Slice 156 of 574, CT scan slice
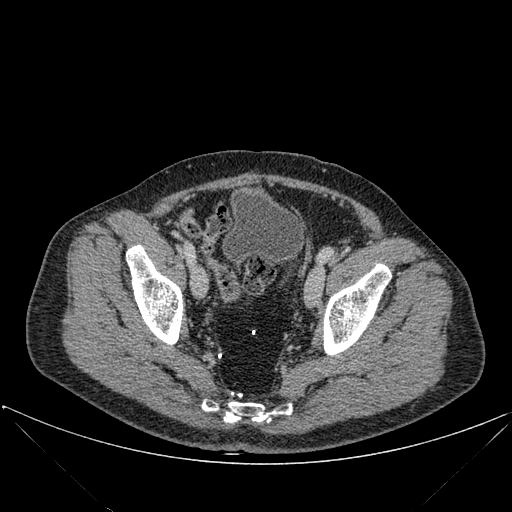

• bone: [223,402,292,424], [202,401,219,410], [324,264,391,354], [126,245,182,344]